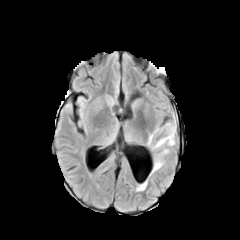
FLAIR magnetic resonance.
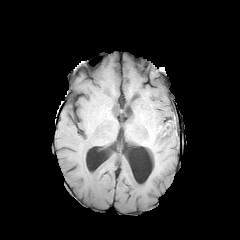
T1-weighted MR image of the same slice.
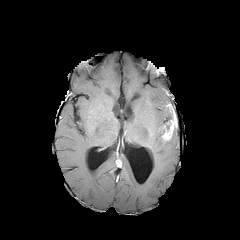
Post-contrast T1-weighted MRI.
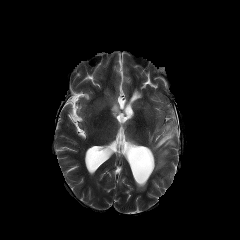
T2-weighted MR image of the same slice.
Brain
Findings:
• enhancing tumor: x1=161, y1=116, x2=175, y2=141
• edema: x1=147, y1=122, x2=175, y2=175; x1=136, y1=179, x2=148, y2=191